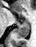
MRI slice
The posterior hippocampus is at [15,22,29,38]. The anterior hippocampus is located at [23,19,27,21].